CT slice. Slice index 34.
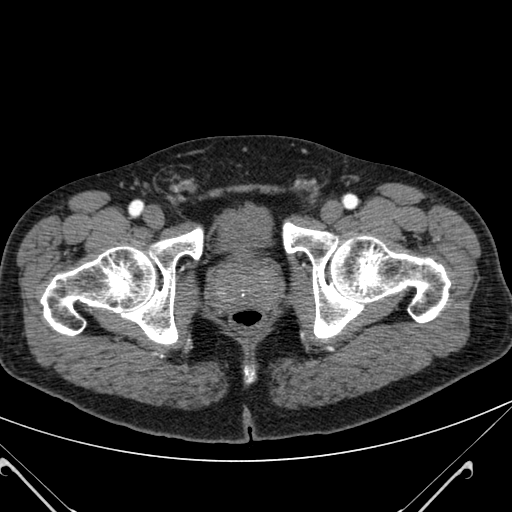

The urinary bladder is at l=211, t=202, r=272, b=256.